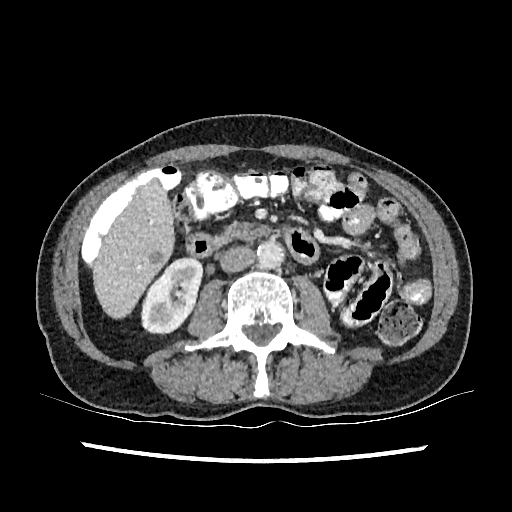

CT image.
liver: 93:177:172:317 | kidney: 142:259:202:332 | focal liver lesion: 149:251:163:263